Slice 85 of 155.
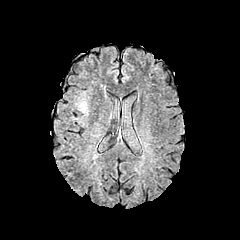
FLAIR MRI.
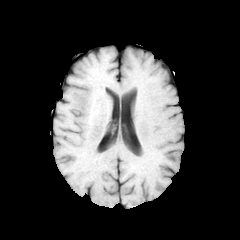
T1-weighted MR image of the same slice.
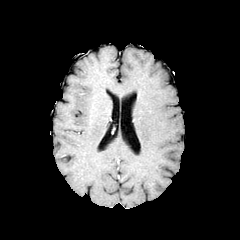
Post-contrast T1-weighted MR.
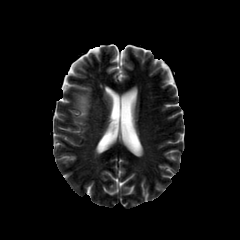
T2-weighted MRI.
edema:
  - (74,92,89,119)